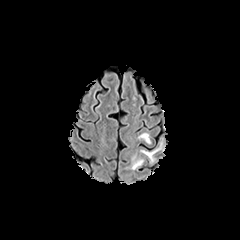
FLAIR magnetic resonance.
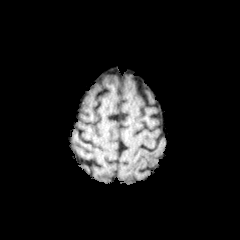
T1-weighted magnetic resonance.
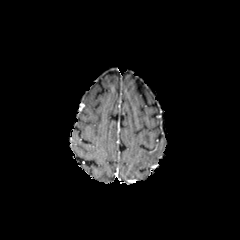
Post-contrast T1-weighted magnetic resonance.
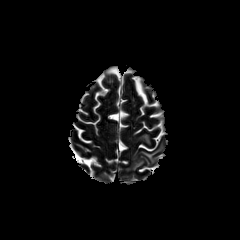
T2-weighted MR.
Brain
Edema at x1=138 y1=133 x2=151 y2=144, x1=140 y1=147 x2=162 y2=161, x1=129 y1=154 x2=144 y2=170.